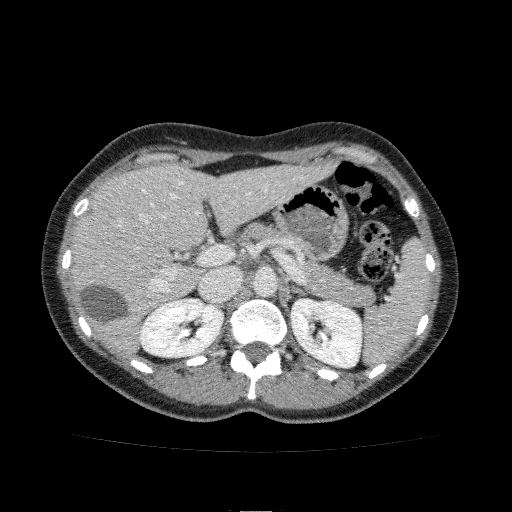 512x512 px; CT scan slice

• liver: (72,163,333,356)
• kidney: (291,299,361,367), (140,299,222,357)